Liver; CT; Image size 512x512
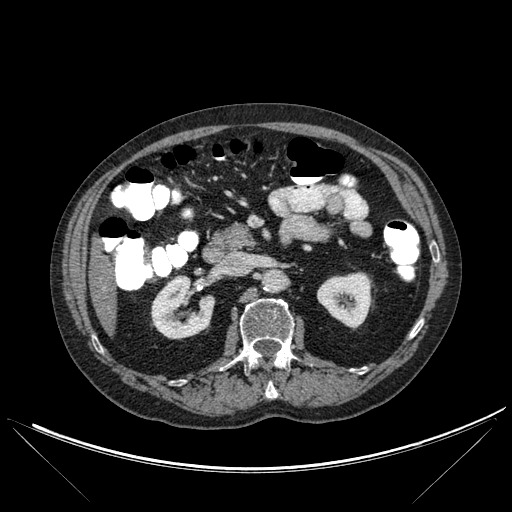 kidney: [x1=151, y1=276, x2=214, y2=338], [x1=317, y1=273, x2=370, y2=327] | liver: [x1=89, y1=234, x2=118, y2=336] | bone: [x1=231, y1=299, x2=293, y2=367], [x1=265, y1=381, x2=277, y2=397], [x1=410, y1=320, x2=422, y2=337], [x1=351, y1=367, x2=365, y2=374]